Image size 240x240. Slice 48/155. Head.
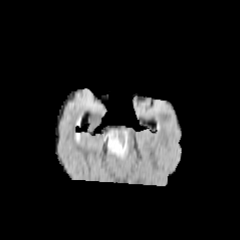
FLAIR magnetic resonance.
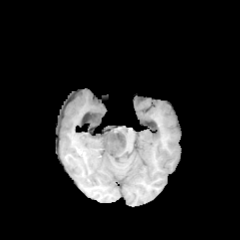
T1-weighted MR image.
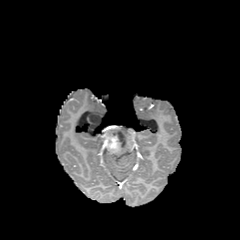
Post-contrast T1-weighted MRI.
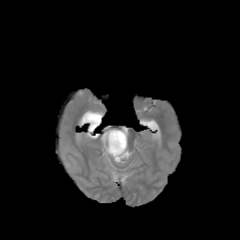
Same slice, T2-weighted MR image.
{"edema": ["x1=111, y1=126, x2=127, y2=158"], "non-enhancing_tumor_core": ["x1=85, y1=113, x2=103, y2=134", "x1=109, y1=128, x2=125, y2=154"], "enhancing_tumor": ["x1=103, y1=128, x2=121, y2=153"]}